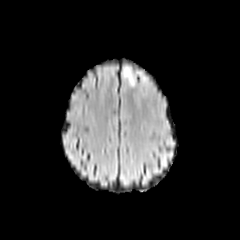
FLAIR MR.
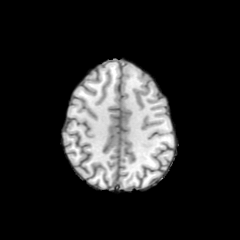
T1-weighted MRI.
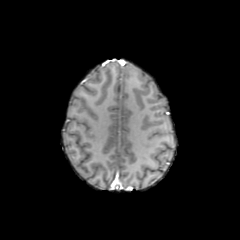
Same slice, post-contrast T1-weighted MR.
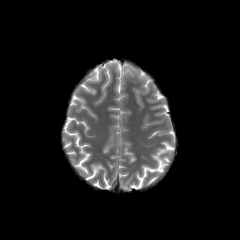
T2-weighted MR of the same slice.
{"edema": ["x1=123 y1=67 x2=131 y2=80"]}